Computed tomography; Slice 50 of 124; Abdomen
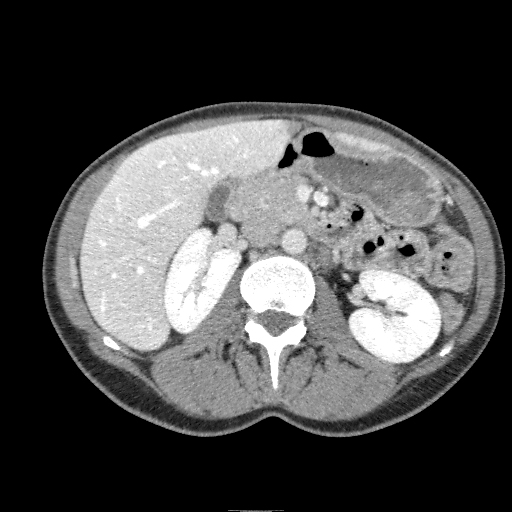

2 kidney regions are bounded by 349,270,440,362; 164,229,240,332. The focal liver lesion appears at 280,120,301,135. 2 liver regions are bounded by 332,133,389,151; 80,119,294,350.